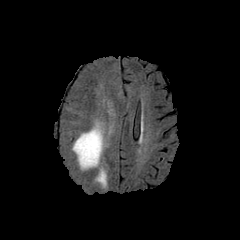
FLAIR MR image.
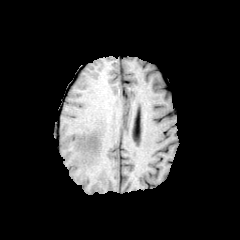
T1-weighted magnetic resonance of the same slice.
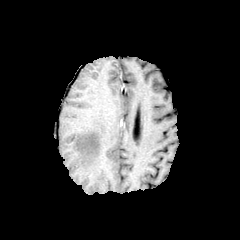
Post-contrast T1-weighted MR image.
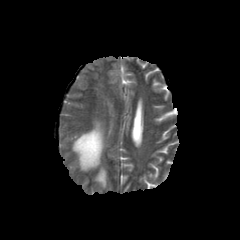
Same slice, T2-weighted MRI.
240x240 px
Edema: box=[72, 121, 107, 187].